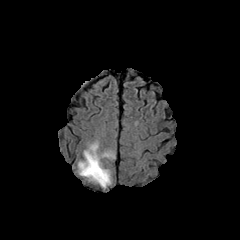
FLAIR MR.
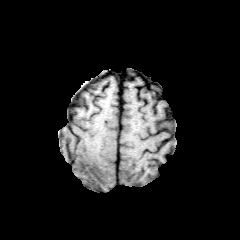
T1-weighted MR image.
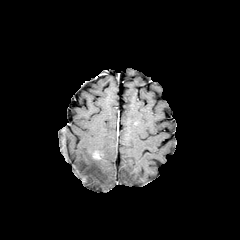
Same slice, post-contrast T1-weighted MR.
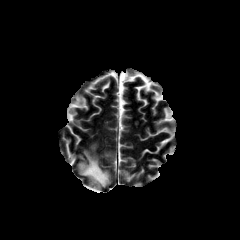
T2-weighted magnetic resonance.
240x240 px | Brain
The edema lies within 77,142,115,188.